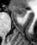
MRI

anterior_hippocampus:
  - x1=13, y1=6, x2=26, y2=17